Brain | 240x240 px
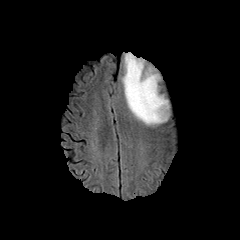
FLAIR MR image.
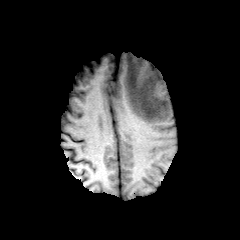
T1-weighted MRI.
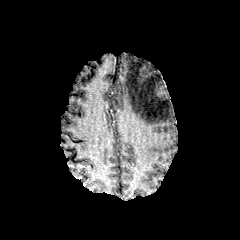
Post-contrast T1-weighted MR image of the same slice.
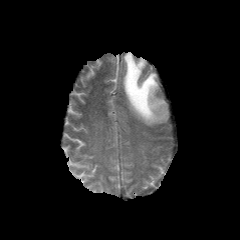
Same slice, T2-weighted MRI.
The edema is bounded by x1=121, y1=52, x2=169, y2=125.